Image size 240x240.
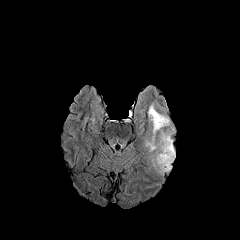
FLAIR magnetic resonance.
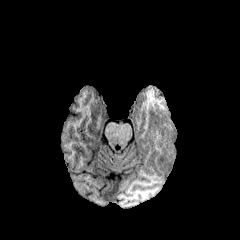
T1-weighted magnetic resonance.
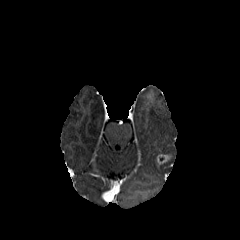
Post-contrast T1-weighted MR image of the same slice.
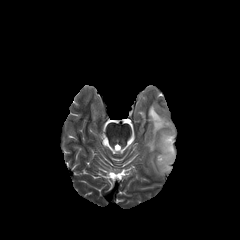
Same slice, T2-weighted magnetic resonance.
Edema: bounding box region(144, 104, 176, 175).
Enhancing tumor: bounding box region(156, 154, 171, 166).